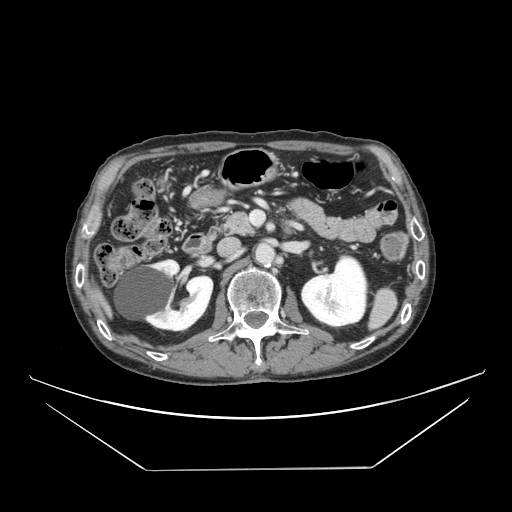
512x512 px, CT scan slice, Abdomen
The pancreas is bounded by (217, 209, 256, 238).